Slice 98/155
FLAIR MR image.
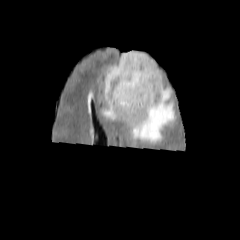
T1-weighted MRI.
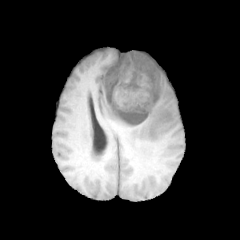
Post-contrast T1-weighted MR image.
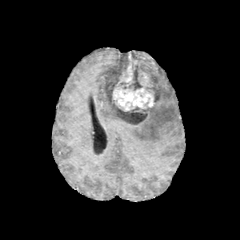
T2-weighted magnetic resonance.
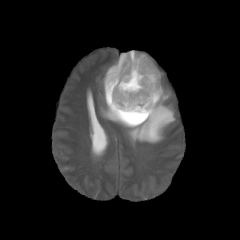
2 non-enhancing tumor core regions are located at box=[103, 51, 162, 103]; box=[105, 96, 151, 124]. 2 edema regions appear at box=[155, 62, 162, 85]; box=[100, 87, 175, 146]. The enhancing tumor is located at box=[112, 62, 154, 111].